Image width 335 mm | Computed tomography

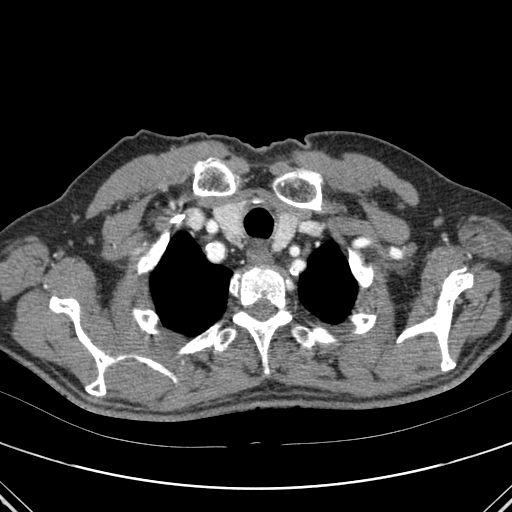
lung: 150, 231, 232, 336; 298, 241, 357, 323 | bone: 178, 324, 236, 354; 397, 267, 473, 371; 49, 296, 113, 396; 275, 172, 322, 211; 292, 326, 336, 347; 193, 159, 236, 196; 229, 267, 292, 373; 138, 356, 172, 378; 351, 314, 376, 333; 349, 249, 373, 287; 133, 309, 157, 333; 137, 214, 184, 273